Computed tomography | Slice 147 of 216 | Image size 512x512 | Liver
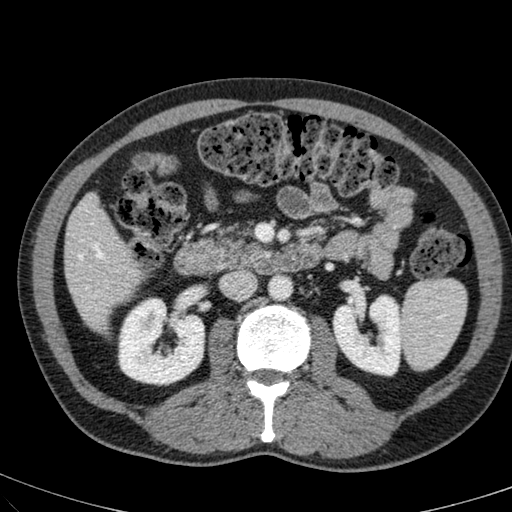
The liver is located at bbox=[65, 195, 138, 327]. 2 kidney regions are bounded by bbox=[120, 299, 203, 383]; bbox=[334, 297, 400, 373].